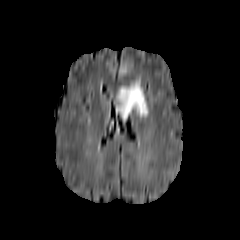
FLAIR MRI.
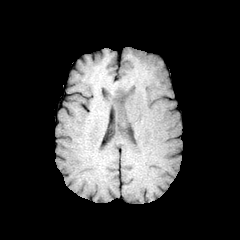
T1-weighted magnetic resonance.
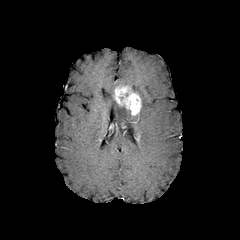
Post-contrast T1-weighted MRI of the same slice.
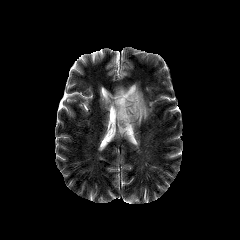
T2-weighted magnetic resonance.
240x240 px
{
  "edema": [
    "(x1=116, y1=106, x2=132, y2=122)",
    "(x1=128, y1=82, x2=149, y2=119)"
  ],
  "enhancing_tumor": [
    "(x1=115, y1=86, x2=141, y2=115)"
  ]
}